Field of view 240x240 mm; 240x240 px; Slice 77/155; Brain
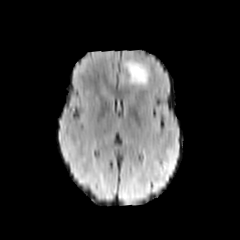
FLAIR MR image.
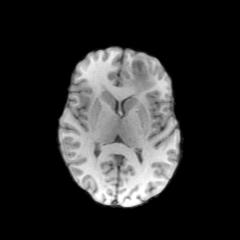
T1-weighted MR image.
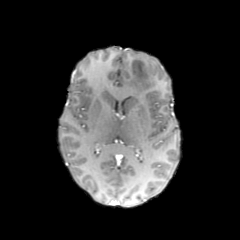
Post-contrast T1-weighted MRI.
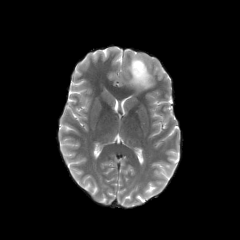
T2-weighted MR.
Annotated regions:
• non-enhancing tumor core: x1=131, y1=59, x2=148, y2=79
• edema: x1=125, y1=57, x2=154, y2=89